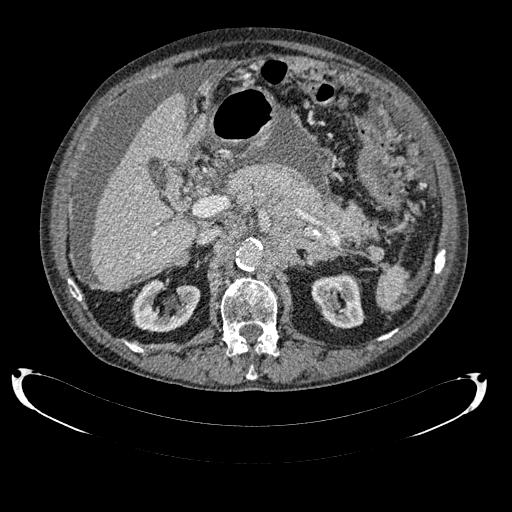 CT slice | Liver

{
  "kidney": [
    "(312,275,363,327)",
    "(133,280,199,331)"
  ],
  "liver": [
    "(92,93,200,289)"
  ]
}